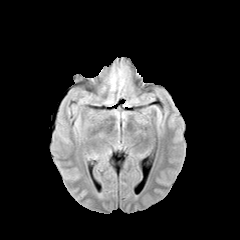
FLAIR magnetic resonance.
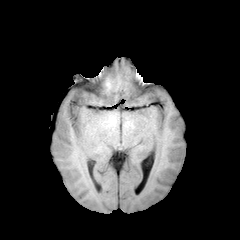
T1-weighted MR image.
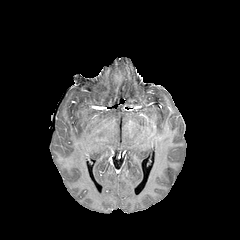
Same slice, post-contrast T1-weighted MR.
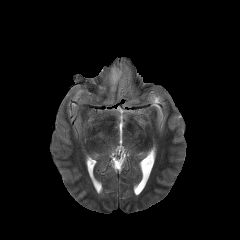
T2-weighted magnetic resonance.
Head
Edema = left=107, top=66, right=129, bottom=96.